FLAIR MR image.
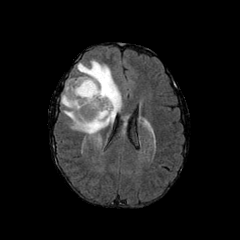
T1-weighted magnetic resonance.
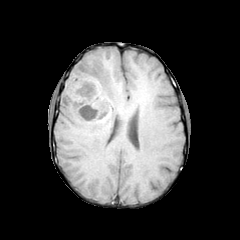
Post-contrast T1-weighted MRI.
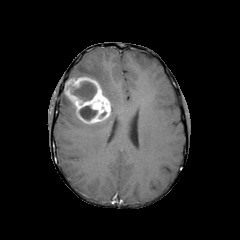
T2-weighted magnetic resonance.
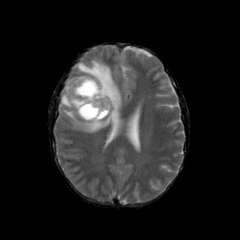
Image size 240x240; Brain
Non-enhancing tumor core — [79,105,97,120], [72,81,96,101].
Enhancing tumor — [64,76,110,123].
Edema — [61,60,122,134].